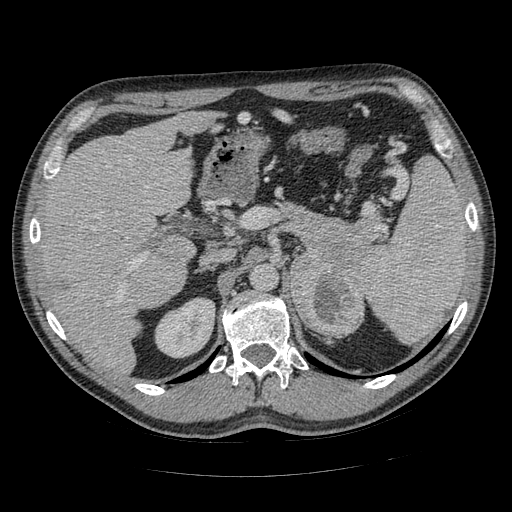
Abdomen; Computed tomography
<segmentation>
  <pancreas>left=284, top=205, right=376, bottom=284</pancreas>
  <pancreatic_tumor>left=291, top=256, right=364, bottom=337</pancreatic_tumor>
</segmentation>